Image width 330 mm. 512x512 px. CT image. Pelvis.

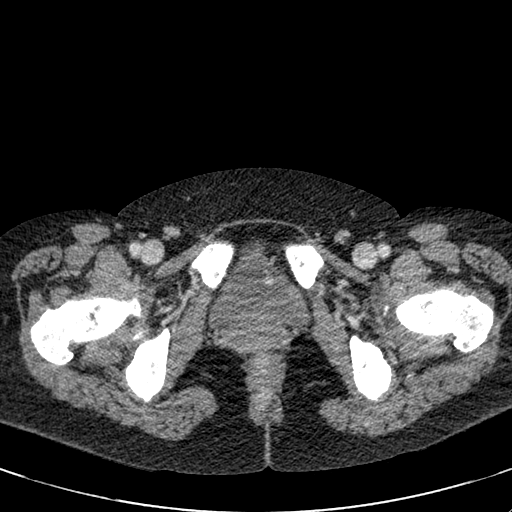
{"urinary_bladder": ["<bbox>210, 240, 307, 334</bbox>"]}